Brain. Slice 105 of 155.
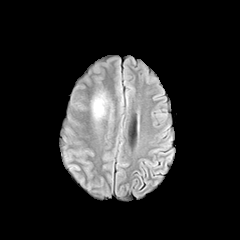
FLAIR MR.
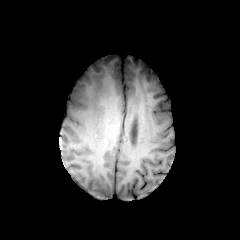
Same slice, T1-weighted MR.
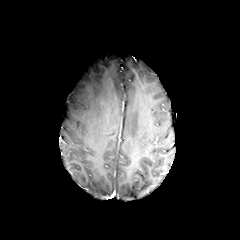
Post-contrast T1-weighted magnetic resonance of the same slice.
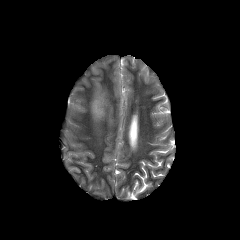
T2-weighted MRI.
Segmented structures:
- edema: {"x1": 93, "y1": 95, "x2": 103, "y2": 116}